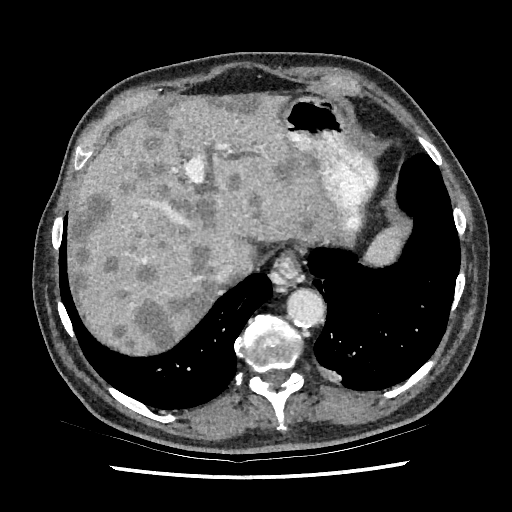

CT scan slice
<segmentation partial="true">
  <hepatic_lesion shown="15" total="18">(212,95,262,112), (169,244,214,325), (136,265,157,283), (299,219,312,233), (104,256,119,272), (227,173,241,189), (123,161,168,191), (131,300,175,349), (174,224,190,237), (156,185,217,228), (144,110,172,153), (72,192,113,298), (114,326,130,343), (275,140,318,183), (249,193,263,217)</hepatic_lesion>
  <liver>(70,95,348,353)</liver>
</segmentation>